Image width 240 mm; Head; Slice 93 of 155
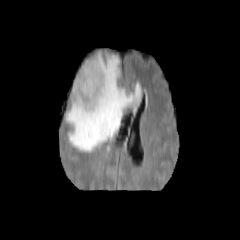
FLAIR MRI.
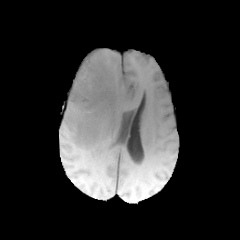
T1-weighted MR.
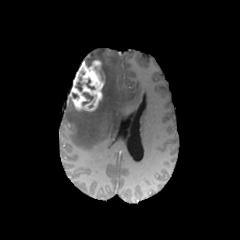
Post-contrast T1-weighted MR image of the same slice.
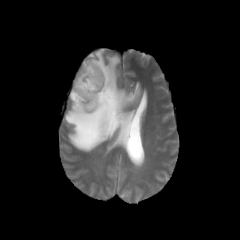
T2-weighted magnetic resonance.
<segmentation>
  <edema>65 50 141 151</edema>
  <non-enhancing_tumor_core>99 65 106 104</non-enhancing_tumor_core>
  <enhancing_tumor>69 60 104 111</enhancing_tumor>
</segmentation>